512x512; CT slice; Slice index 52; Abdomen

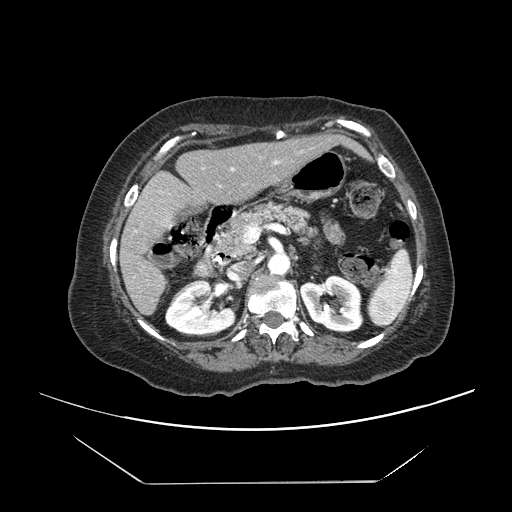
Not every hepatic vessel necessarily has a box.
Hepatic vessel = <bbox>244, 224, 257, 242</bbox>, <bbox>231, 168, 233, 169</bbox>.